CT scan slice 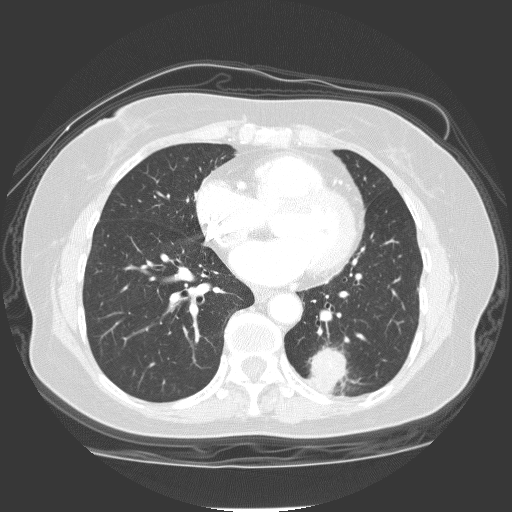 The lung tumor appears at 309 349 347 389.